CT image | Slice index 109 | Abdomen 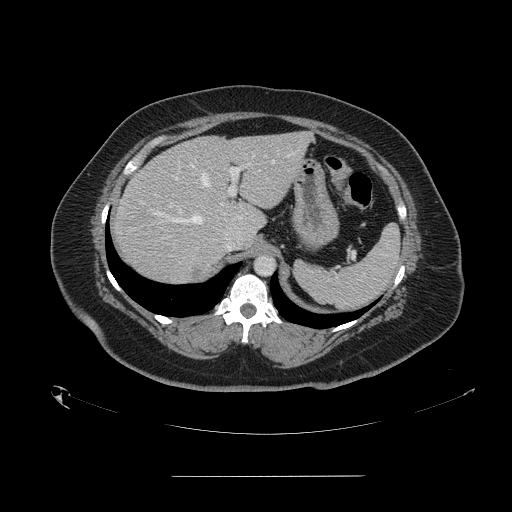 Segmented structures:
* spleen: 294, 224, 400, 309